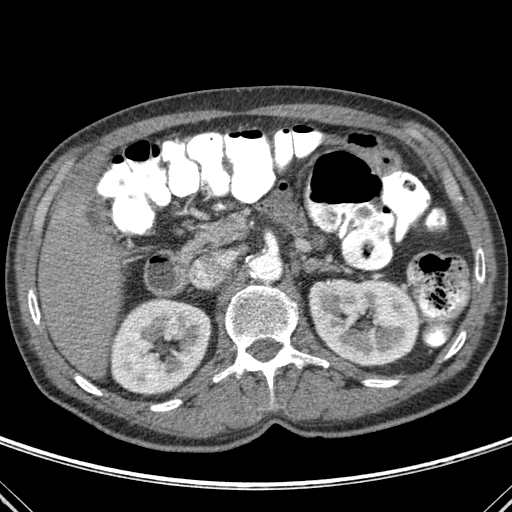
Computed tomography, Abdomen
liver: left=38, top=176, right=125, bottom=379; left=94, top=155, right=103, bottom=167 | kidney: left=112, top=300, right=209, bottom=393; left=310, top=280, right=418, bottom=364 | bone: left=213, top=284, right=328, bottom=394; left=445, top=331, right=465, bottom=358; left=151, top=399, right=181, bottom=411; left=75, top=375, right=101, bottom=395; left=363, top=379, right=398, bottom=387; left=28, top=290, right=39, bottom=324; left=475, top=248, right=484, bottom=283